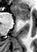 MRI
anterior_hippocampus:
  - (x1=14, y1=7, x2=28, y2=20)